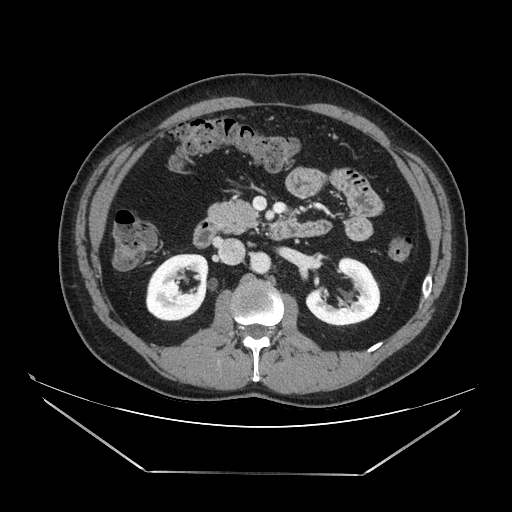 Abdomen | CT image

Pancreas: l=208, t=200, r=259, b=233.